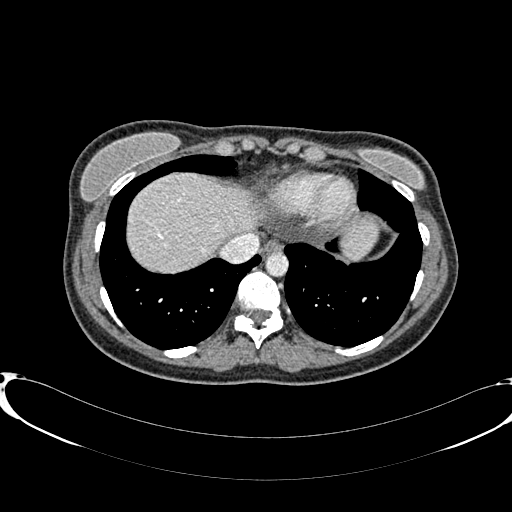 Liver | CT
liver:
  - (x1=127, y1=173, x2=257, y2=271)
  - (x1=344, y1=220, x2=376, y2=259)